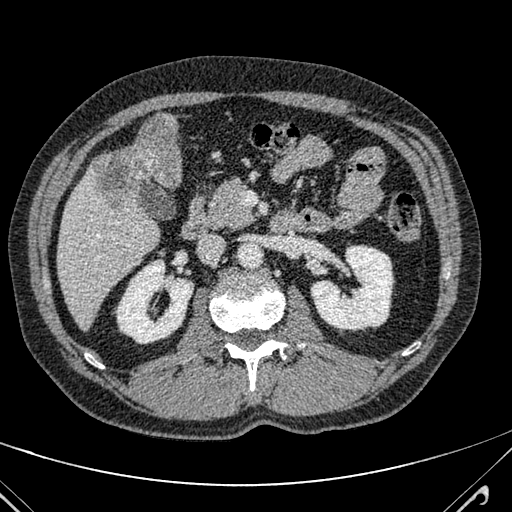
Abdomen; CT slice
<segmentation>
  <liver>58 161 157 328</liver>
  <focal_liver_lesion>94 114 181 207</focal_liver_lesion>
</segmentation>